Field of view 240 mm wide, 1.00 mm slice spacing, Image size 240x240
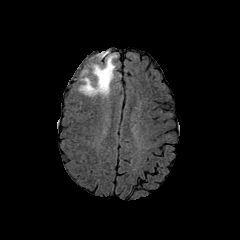
FLAIR magnetic resonance.
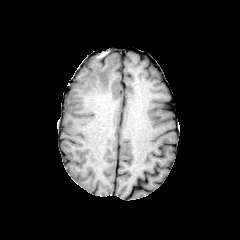
T1-weighted MRI of the same slice.
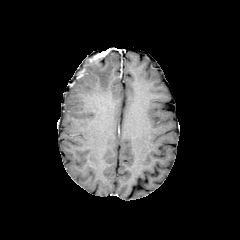
Post-contrast T1-weighted MRI.
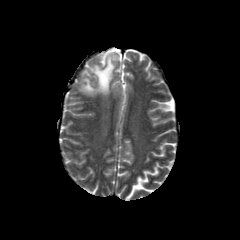
T2-weighted MRI of the same slice.
{
  "enhancing_tumor": [
    "box(92, 50, 109, 59)"
  ],
  "edema": [
    "box(77, 51, 117, 96)"
  ],
  "non-enhancing_tumor_core": [
    "box(89, 56, 105, 65)"
  ]
}